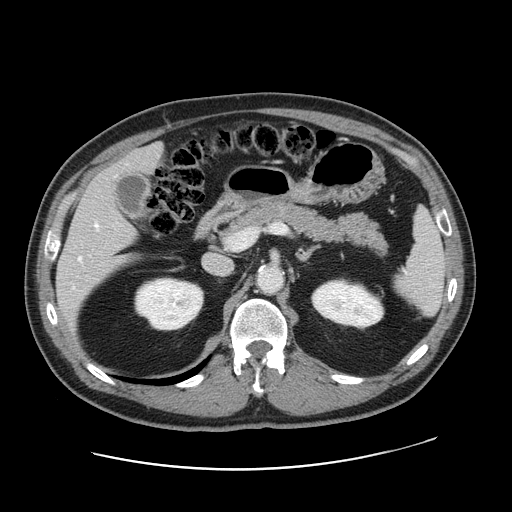

Computed tomography

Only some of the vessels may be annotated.
7 hepatic vessel regions appear at <bbox>115, 256, 121, 261</bbox>, <bbox>155, 144, 161, 148</bbox>, <bbox>95, 223, 99, 229</bbox>, <bbox>128, 226, 134, 233</bbox>, <bbox>78, 257, 81, 260</bbox>, <bbox>114, 175, 116, 176</bbox>, <bbox>73, 285, 73, 288</bbox>.